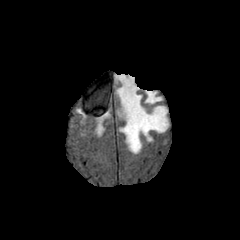
FLAIR MR image.
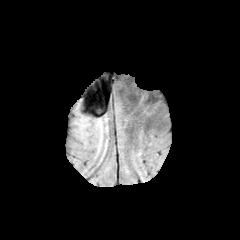
T1-weighted MRI of the same slice.
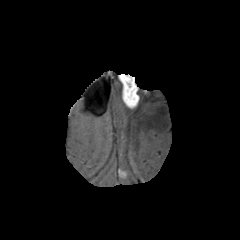
Same slice, post-contrast T1-weighted MRI.
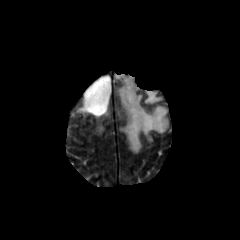
T2-weighted MRI.
240x240 | Head
edema: 116 82 168 153 | enhancing tumor: 119 74 139 108